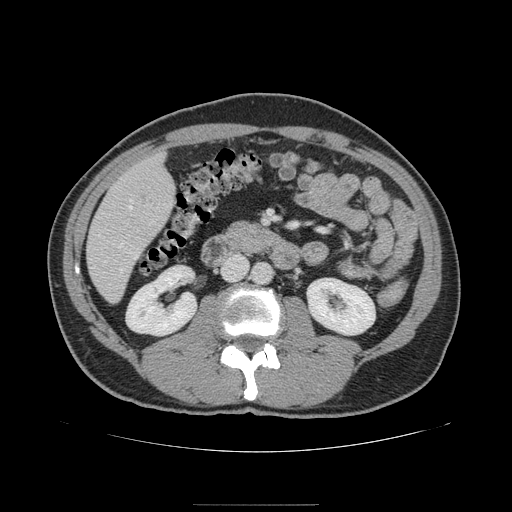
CT

The pancreas lies within [x1=225, y1=221, x2=279, y2=251].